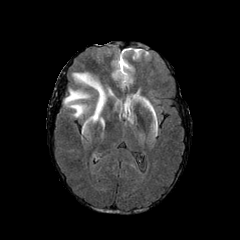
FLAIR MR.
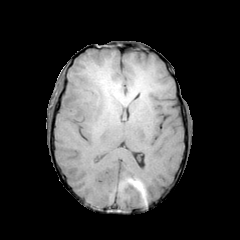
T1-weighted MRI.
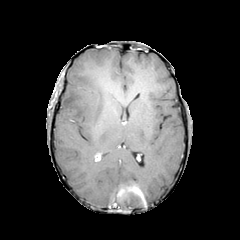
Same slice, post-contrast T1-weighted MRI.
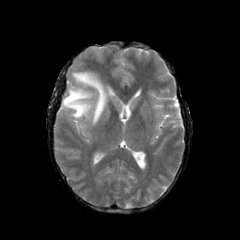
T2-weighted magnetic resonance of the same slice.
<segmentation>
  <edema>(left=63, top=72, right=106, bottom=123)</edema>
</segmentation>